Computed tomography; Image width 386 mm; Abdomen 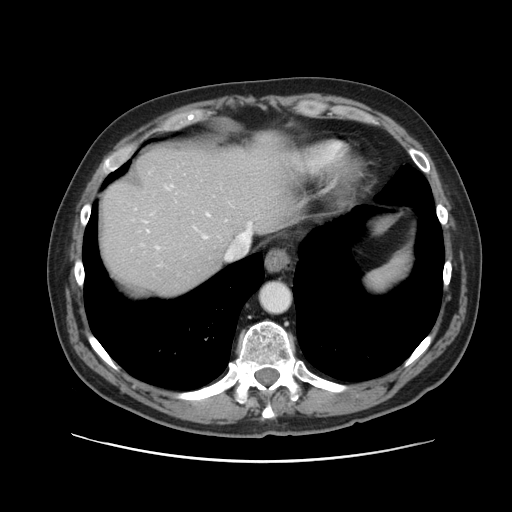 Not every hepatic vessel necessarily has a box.
Hepatic vessel at bbox=[143, 220, 146, 222]; bbox=[249, 222, 250, 226]; bbox=[166, 185, 172, 188]; bbox=[147, 230, 148, 231]; bbox=[207, 213, 209, 215]; bbox=[155, 247, 158, 248].